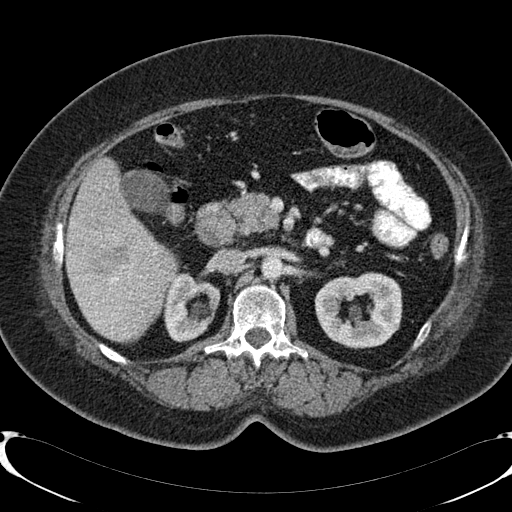
CT scan slice
Liver at x1=67 y1=158 x2=175 y2=340.
Focal liver lesion at x1=95 y1=246 x2=126 y2=274.
Kidney at x1=315 y1=274 x2=401 y2=347, x1=165 y1=273 x2=219 y2=340.